Abdomen, Slice 525 of 846, CT scan slice 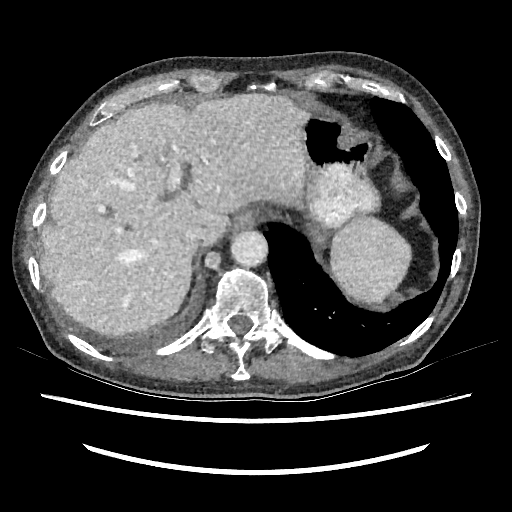

Liver: bounding box 41, 93, 307, 334.